CT slice, Slice 110/154, Field of view 411x411 mm 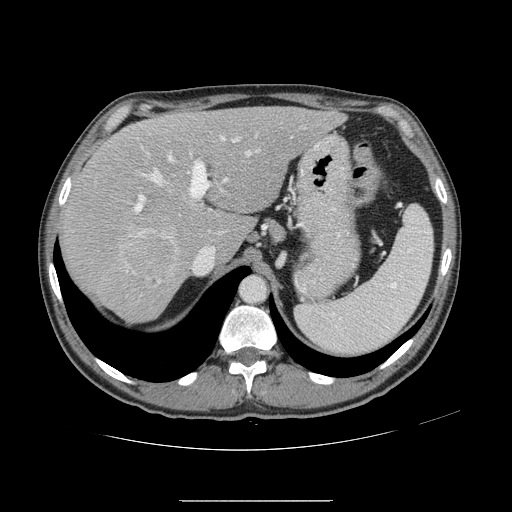

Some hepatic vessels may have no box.
Liver tumor at box=[127, 238, 173, 276].
Largest 15 of 19 hepatic vessel regions at box=[147, 153, 148, 155]; box=[141, 169, 163, 183]; box=[189, 161, 207, 197]; box=[246, 150, 250, 155]; box=[220, 231, 224, 232]; box=[221, 136, 224, 139]; box=[168, 152, 173, 160]; box=[149, 229, 154, 231]; box=[135, 196, 144, 211]; box=[256, 149, 259, 152]; box=[138, 229, 144, 236]; box=[232, 137, 239, 141]; box=[302, 127, 305, 128]; box=[162, 233, 163, 236]; box=[157, 280, 160, 283].